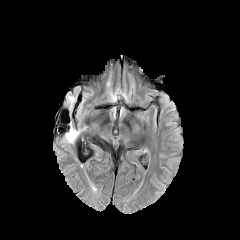
FLAIR MR.
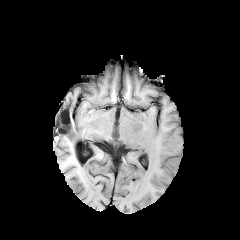
T1-weighted MR image of the same slice.
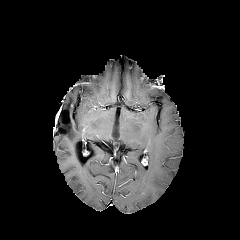
Same slice, post-contrast T1-weighted magnetic resonance.
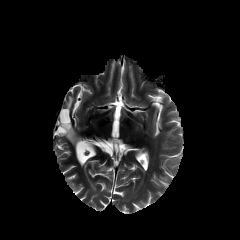
T2-weighted MR.
Brain
2 edema regions appear at [x1=62, y1=122, x2=80, y2=145], [x1=66, y1=93, x2=75, y2=112].